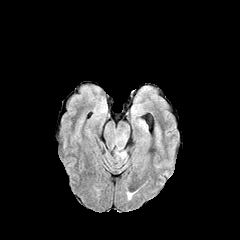
FLAIR MR image.
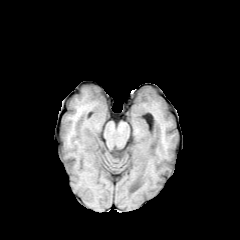
T1-weighted MRI.
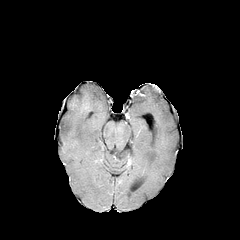
Same slice, post-contrast T1-weighted magnetic resonance.
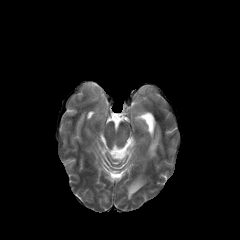
Same slice, T2-weighted MR.
240x240. Head.
The edema is bounded by {"x1": 114, "y1": 144, "x2": 127, "y2": 160}.